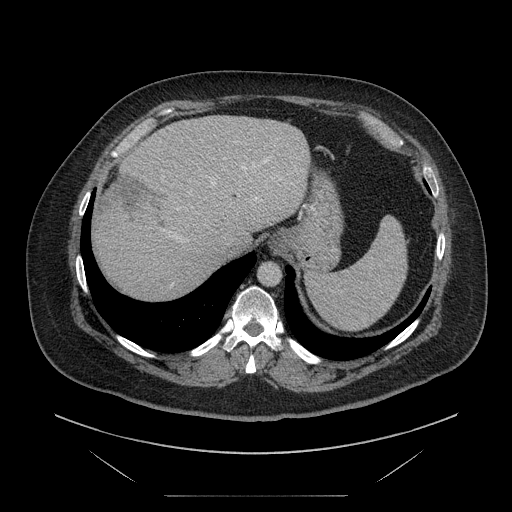

CT image, Liver

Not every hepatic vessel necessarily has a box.
hepatic_vessel:
  - [x1=242, y1=158, x2=268, y2=180]
  - [x1=165, y1=231, x2=188, y2=241]
  - [x1=162, y1=230, x2=164, y2=231]
liver_tumor:
  - [x1=101, y1=175, x2=161, y2=223]